Image size 512x512. Slice 25/97. CT slice.

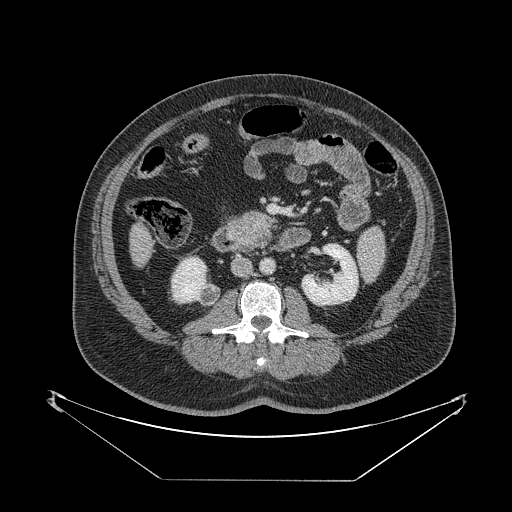 pancreas:
  - 231, 213, 272, 251
pancreatic_tumor:
  - 236, 213, 268, 236